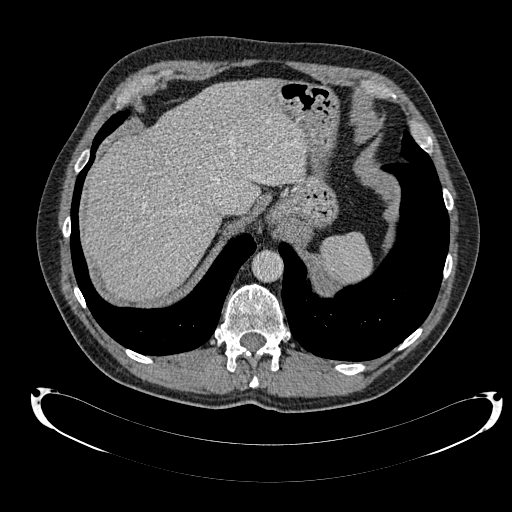 CT image. Liver.

liver:
  - x1=86 y1=79 x2=307 y2=300